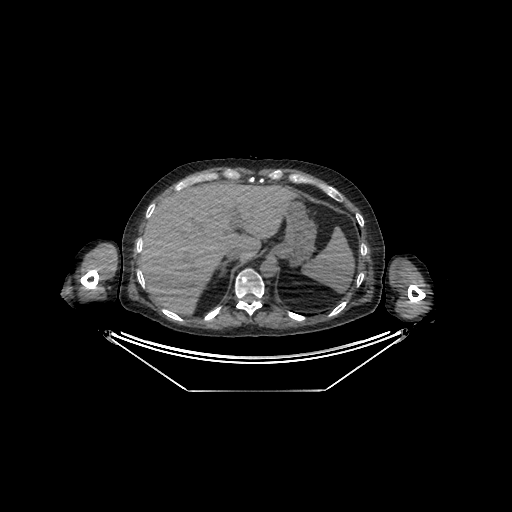

Liver; CT image
The liver appears at (137, 178, 294, 314).